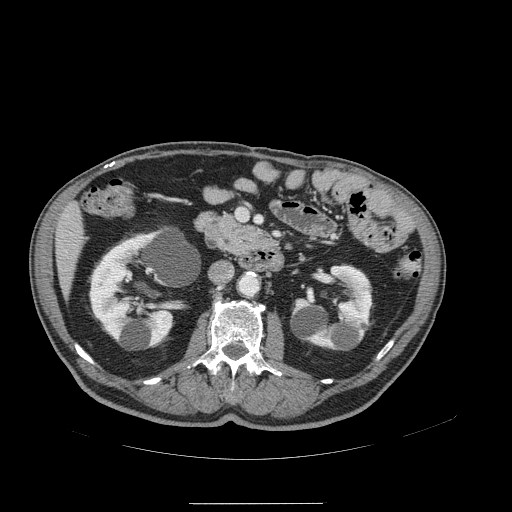
CT scan slice

Pancreas — (204,211,283,257).